240x240.
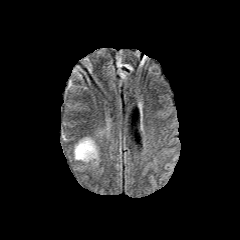
FLAIR MR.
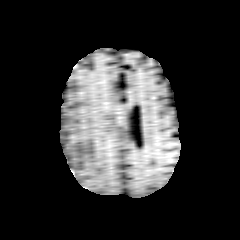
T1-weighted MR.
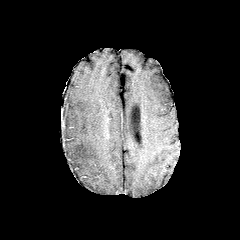
Post-contrast T1-weighted MR image.
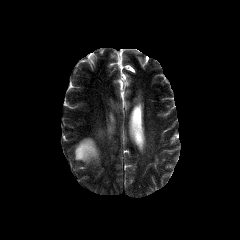
T2-weighted MR image.
edema:
  - x1=73 y1=138 x2=99 y2=164